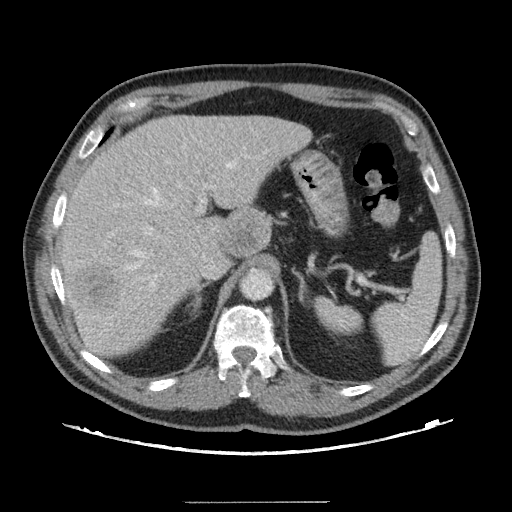
Computed tomography
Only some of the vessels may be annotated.
Hepatic vessel at 133 223 158 237, 226 162 232 168, 151 187 159 204, 164 158 172 167, 109 227 120 235, 139 265 166 298, 127 227 130 229, 234 160 236 162, 127 249 150 268.
Liver tumor at 69 263 120 314.